FLAIR magnetic resonance.
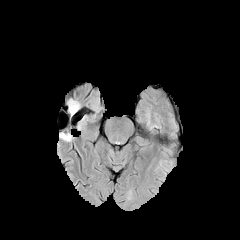
T1-weighted magnetic resonance.
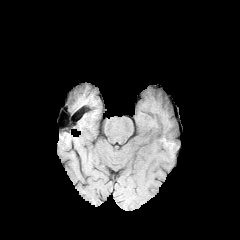
Post-contrast T1-weighted MR.
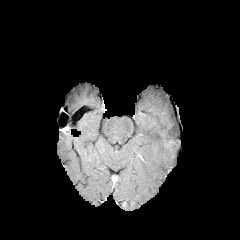
T2-weighted MRI.
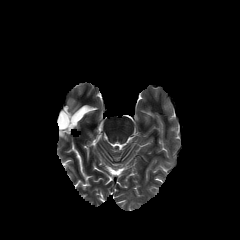
240x240 px
edema: {"x1": 68, "y1": 99, "x2": 80, "y2": 115}